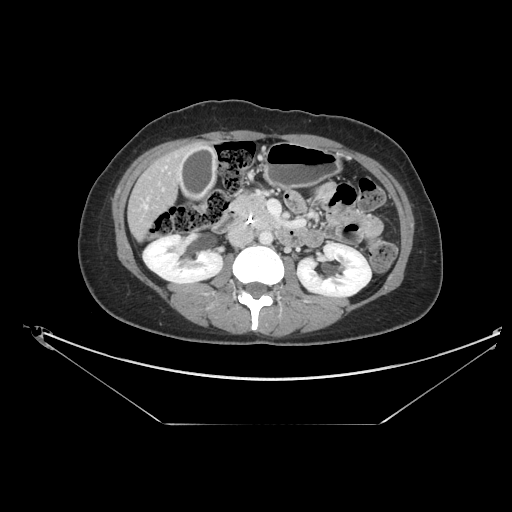
CT image
<segmentation>
  <pancreatic_tumor>253,200,263,212</pancreatic_tumor>
  <pancreas>233,194,278,228</pancreas>
</segmentation>